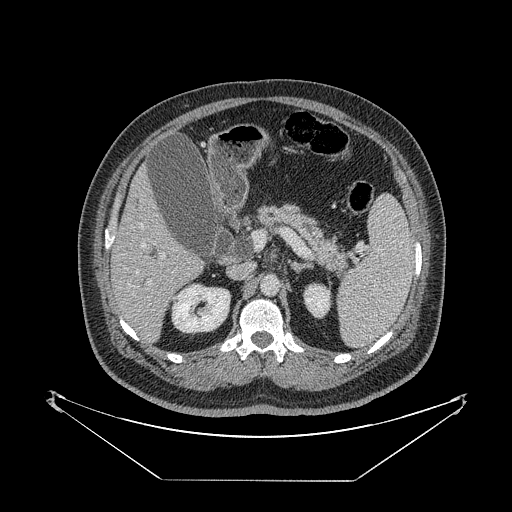
CT slice. Abdomen. The pancreas lies within (257, 206, 345, 270).